CT
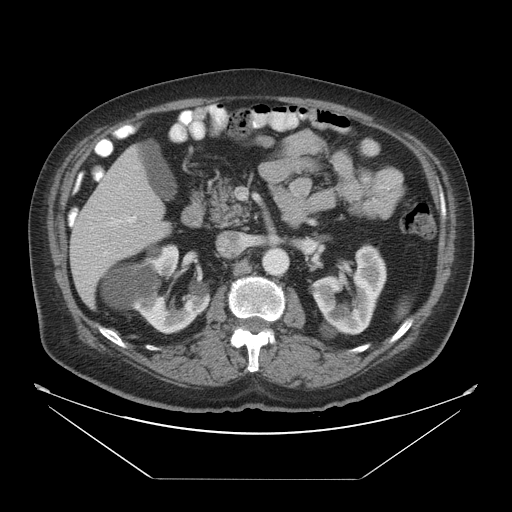
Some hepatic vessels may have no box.
Hepatic vessel: x1=128 y1=216 x2=135 y2=221.